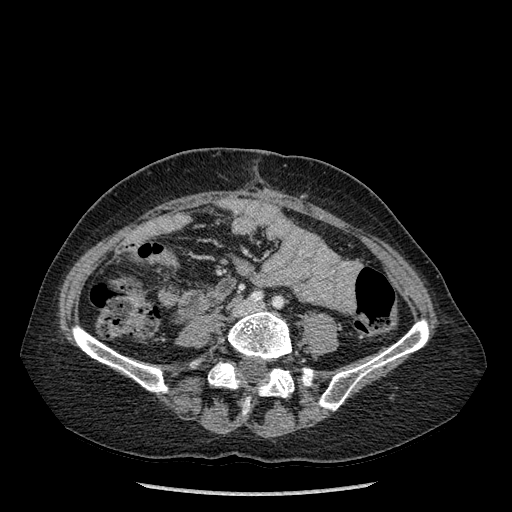 Computed tomography
7 bone regions are bounded by 208 362 240 388, 318 319 429 410, 72 326 167 393, 301 368 313 385, 242 397 249 414, 228 310 291 360, 258 368 294 397.